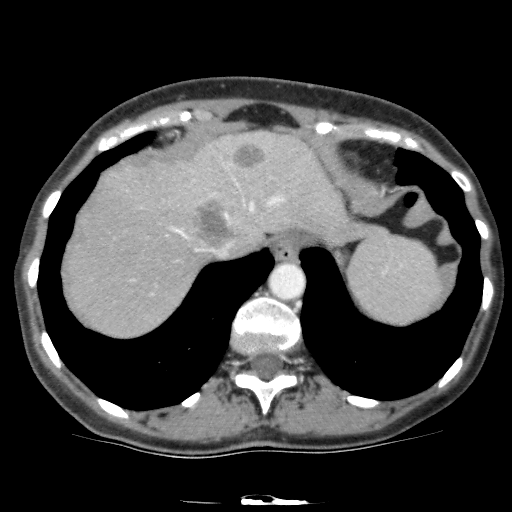

Computed tomography; Abdomen
hepatic_lesion:
  - [x1=192, y1=197, x2=239, y2=246]
  - [x1=231, y1=142, x2=266, y2=169]
liver:
  - [x1=63, y1=131, x2=378, y2=336]